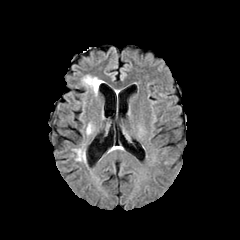
FLAIR MR.
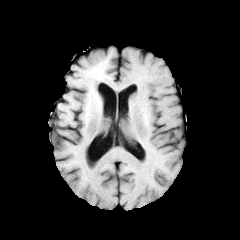
T1-weighted magnetic resonance of the same slice.
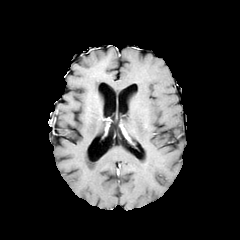
Post-contrast T1-weighted MR image.
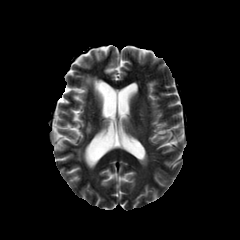
T2-weighted MR of the same slice.
Edema: bbox=[85, 123, 93, 134]; bbox=[81, 75, 103, 96]; bbox=[74, 148, 86, 161].